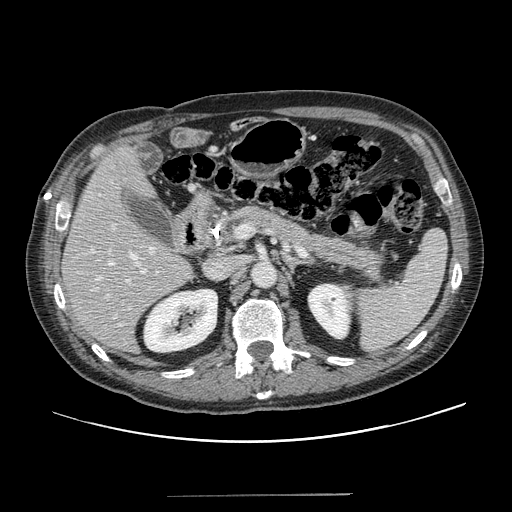
CT scan slice
Annotated regions:
* pancreas: 195, 204, 387, 286